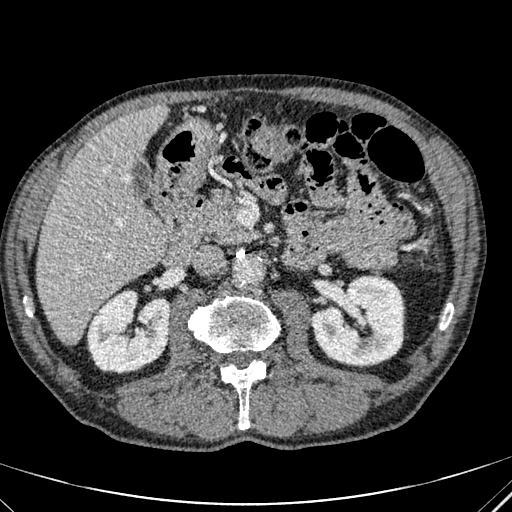
CT image.
Kidney — 313,277,402,364; 88,291,168,371.
Liver — 37,106,166,344.